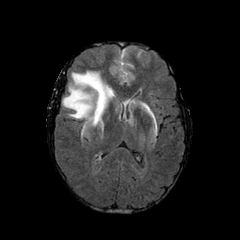
FLAIR MR.
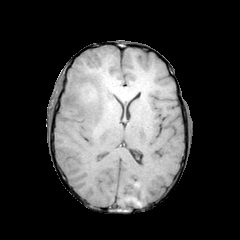
T1-weighted MRI.
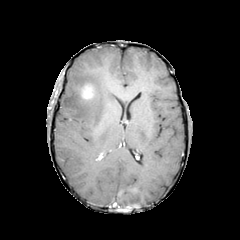
Post-contrast T1-weighted MR.
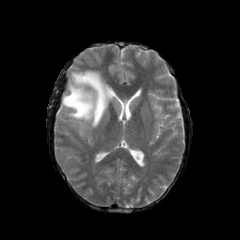
T2-weighted MR image.
The edema lies within {"x1": 62, "y1": 71, "x2": 115, "y2": 127}. The enhancing tumor appears at {"x1": 82, "y1": 86, "x2": 93, "y2": 98}.